Computed tomography; 512x512

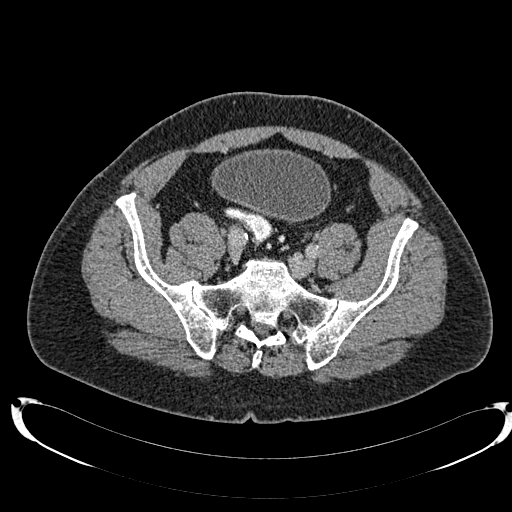 <segmentation>
  <urinary_bladder>x1=214, y1=149, x2=330, y2=221</urinary_bladder>
</segmentation>